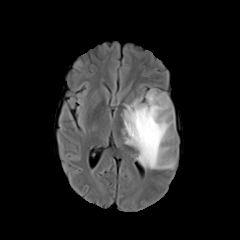
FLAIR magnetic resonance.
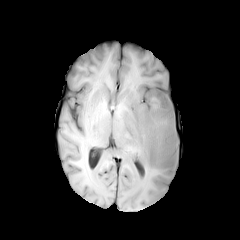
T1-weighted MRI.
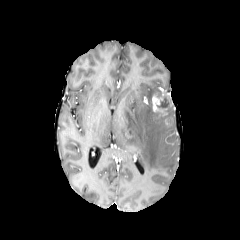
Post-contrast T1-weighted magnetic resonance.
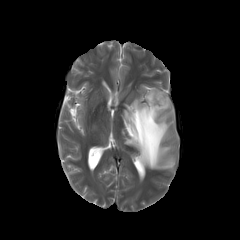
T2-weighted MRI.
240x240 px. Brain.
enhancing tumor: left=152, top=96, right=159, bottom=111 | non-enhancing tumor core: left=150, top=89, right=174, bottom=115 | edema: left=120, top=85, right=178, bottom=173